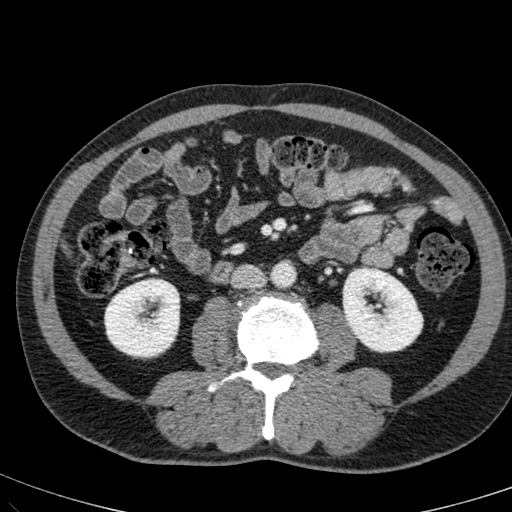
Abdomen. CT slice.

2 kidney regions are located at 344, 269, 420, 350; 105, 280, 178, 356.